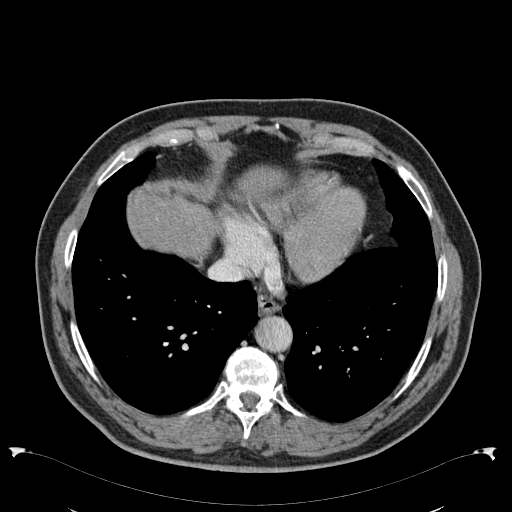
512x512 px | CT

2 liver regions appear at (x1=239, y1=166, x2=283, y2=193), (x1=129, y1=191, x2=212, y2=255).